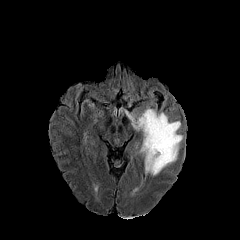
FLAIR magnetic resonance.
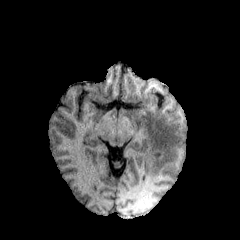
T1-weighted MRI of the same slice.
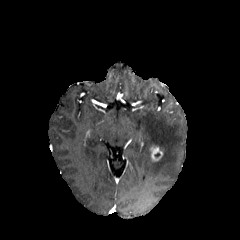
Same slice, post-contrast T1-weighted magnetic resonance.
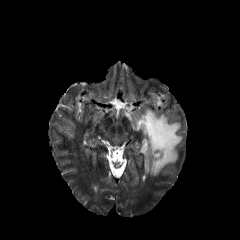
T2-weighted MRI.
Brain.
Edema at {"x1": 127, "y1": 110, "x2": 182, "y2": 179}.
Enhancing tumor at {"x1": 149, "y1": 145, "x2": 164, "y2": 160}.